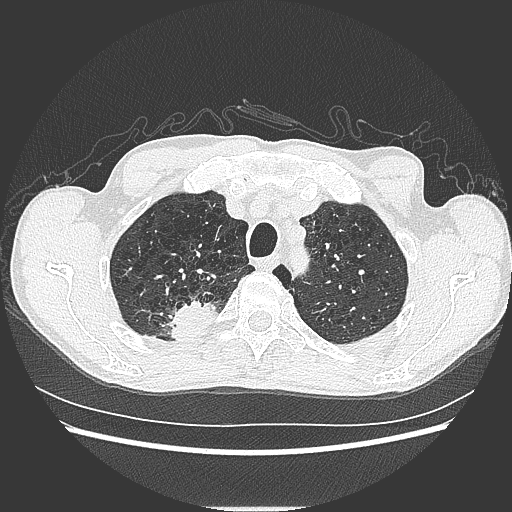 CT | Chest

lung_tumor:
  - [x1=156, y1=292, x2=226, y2=342]